CT image 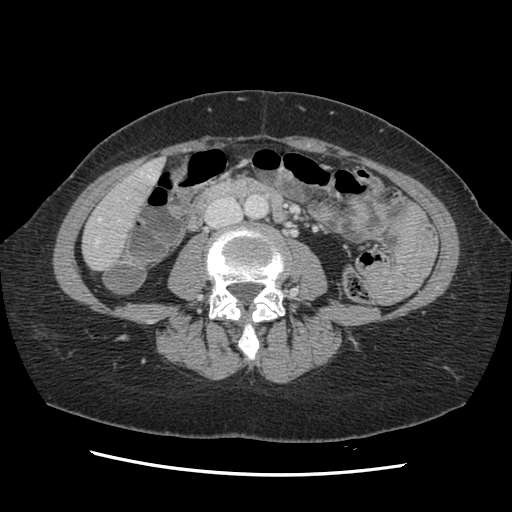
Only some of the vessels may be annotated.
3 hepatic vessel regions appear at (left=148, top=170, right=156, bottom=181), (left=95, top=240, right=98, bottom=244), (left=98, top=218, right=100, bottom=220).